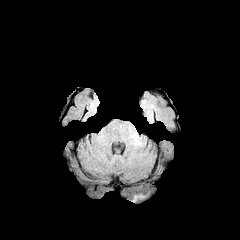
FLAIR MRI.
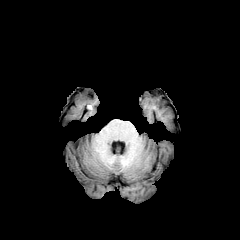
Same slice, T1-weighted magnetic resonance.
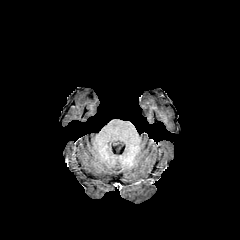
Same slice, post-contrast T1-weighted MRI.
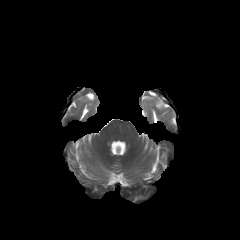
T2-weighted MRI of the same slice.
240x240 px
edema: [132, 194, 145, 201]